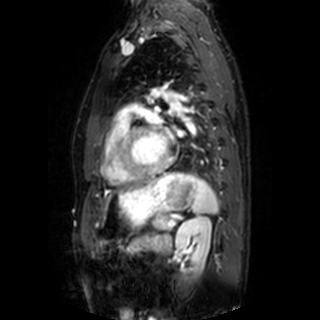
MRI slice | Heart

2 left atrium regions are located at left=146, top=113, right=167, bottom=154; left=176, top=129, right=185, bottom=136.